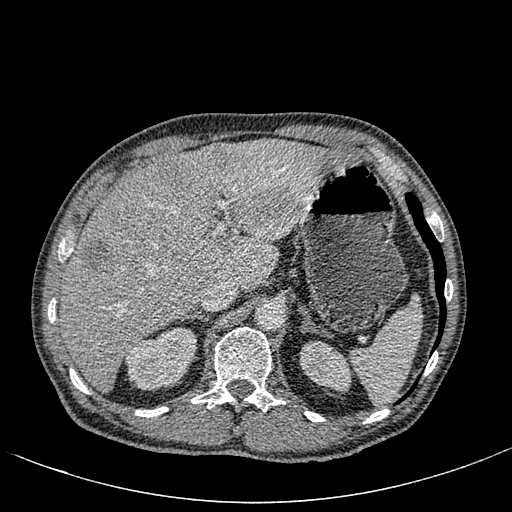 CT scan slice, Abdomen
{
  "focal_liver_lesion": [
    "bbox(219, 234, 237, 253)",
    "bbox(80, 236, 111, 273)",
    "bbox(212, 143, 234, 165)",
    "bbox(156, 159, 183, 184)"
  ],
  "kidney": [
    "bbox(124, 328, 196, 389)",
    "bbox(300, 341, 350, 390)"
  ],
  "liver": [
    "bbox(59, 139, 361, 393)"
  ]
}